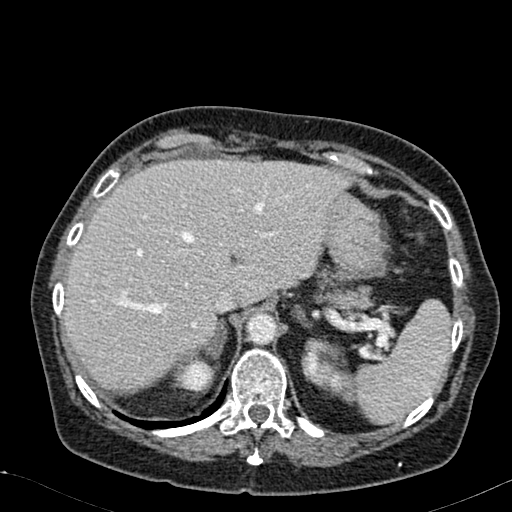 512x512 px; CT image
Liver: 65 160 352 392.
Kidney: 177 356 208 388, 303 341 350 391.